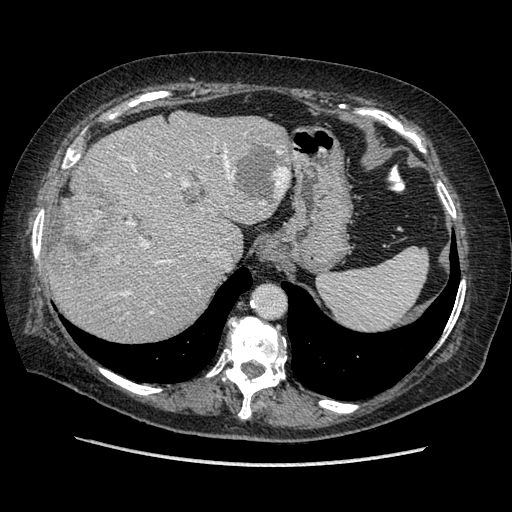 Liver; CT scan slice
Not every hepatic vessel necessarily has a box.
- liver tumor: [57, 185, 117, 263]
- hepatic vessel: [167, 174, 170, 175], [124, 292, 128, 293], [141, 239, 147, 245], [129, 221, 134, 225], [183, 180, 188, 187], [224, 157, 232, 177]